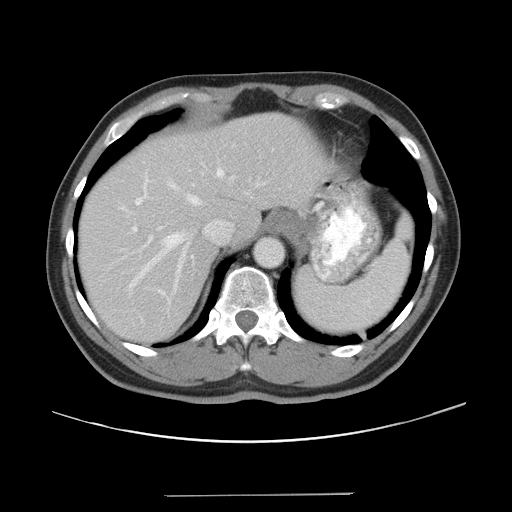
CT slice; Abdomen

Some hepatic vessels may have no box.
Hepatic vessel: bbox(256, 183, 264, 186); bbox(230, 176, 233, 180); bbox(217, 169, 223, 178); bbox(146, 236, 152, 243); bbox(132, 227, 136, 231); bbox(167, 297, 170, 303); bbox(120, 207, 128, 211); bbox(201, 172, 202, 173); bbox(129, 232, 184, 290); bbox(135, 172, 149, 204); bbox(158, 226, 162, 229); bbox(188, 194, 200, 204); bbox(158, 290, 165, 295); bbox(191, 256, 192, 259); bbox(168, 181, 177, 190).